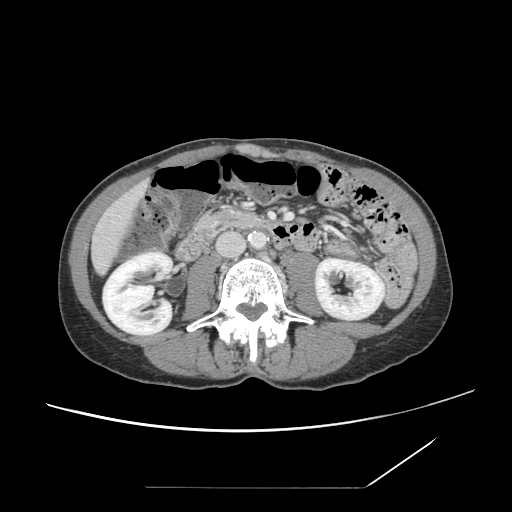

CT slice; Abdomen

Pancreas: bounding box bbox=[195, 208, 271, 241].